Head
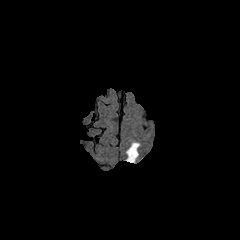
FLAIR MR image.
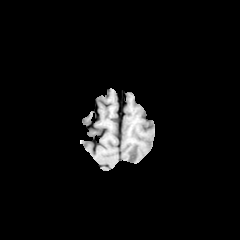
T1-weighted MR image.
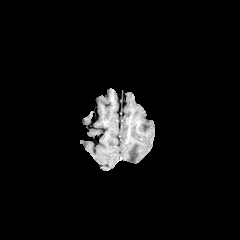
Post-contrast T1-weighted MR.
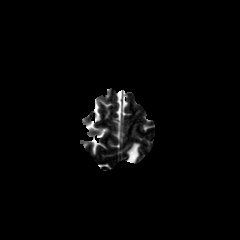
T2-weighted MRI of the same slice.
The edema lies within region(126, 142, 140, 162).